CT image | Image width 440 mm
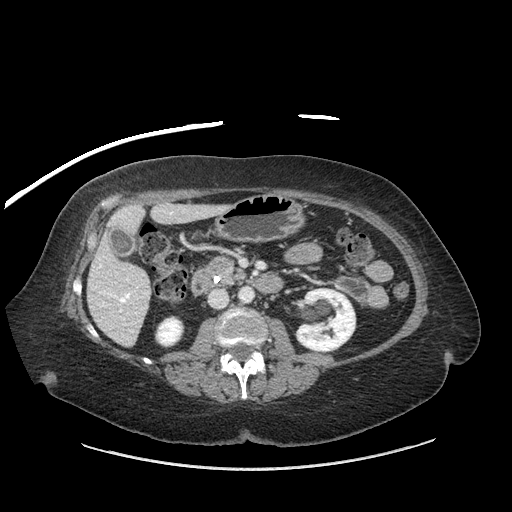
Segmented structures:
- pancreas: 201:255:244:285
- pancreatic tumor: 210:257:228:268